Slice index 413. CT image. 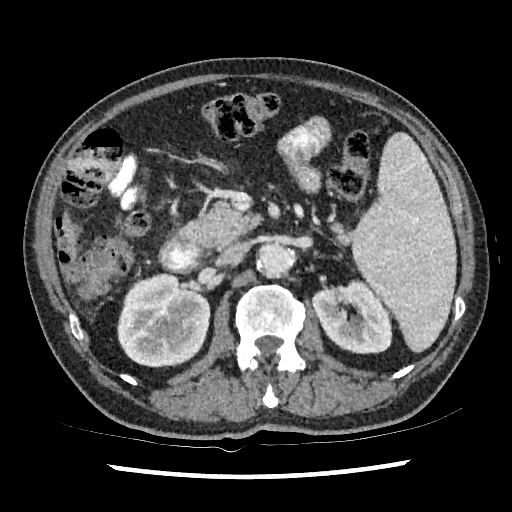

The liver appears at bbox=[61, 212, 76, 257]. 2 kidney regions appear at bbox=[118, 274, 209, 366]; bbox=[312, 281, 391, 352].